Field of view 381 mm wide, 1.50 mm slice spacing | 512x512 | Liver | CT 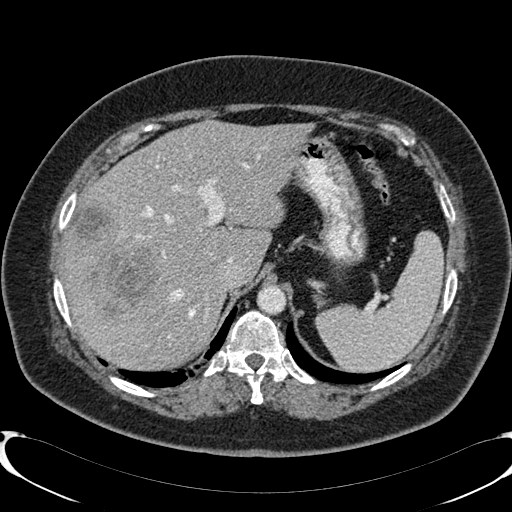
The liver is at (64,121,313,368). The liver lesion lies within (68,203,157,319).